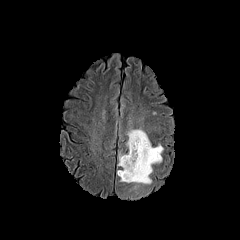
FLAIR MR image.
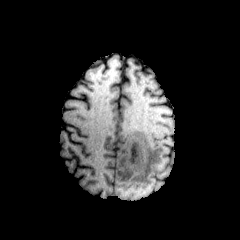
T1-weighted MRI of the same slice.
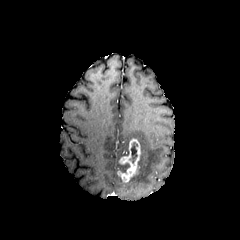
Post-contrast T1-weighted MR.
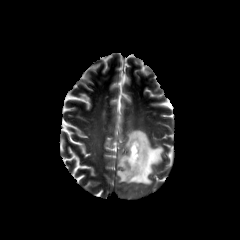
T2-weighted magnetic resonance.
<segmentation>
  <non-enhancing_tumor_core>130, 143, 137, 162</non-enhancing_tumor_core>
  <enhancing_tumor>117, 138, 141, 182</enhancing_tumor>
  <edema>118, 129, 163, 200</edema>
</segmentation>